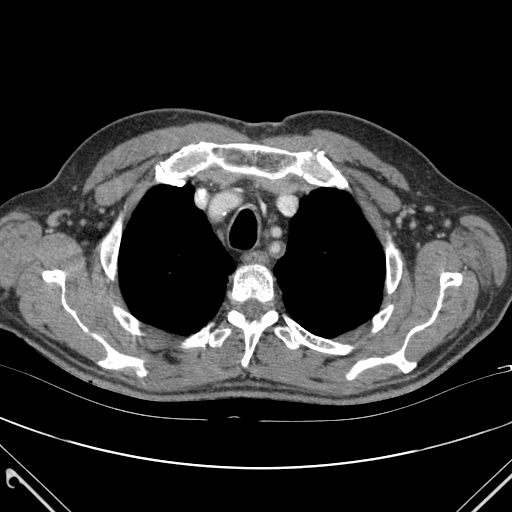 512x512 px, CT
{
  "bone": [
    "x1=156 y1=142 x2=347 y2=187",
    "x1=42 y1=270 x2=87 y2=331",
    "x1=114 y1=307 x2=139 y2=334",
    "x1=275 y1=317 x2=352 y2=354",
    "x1=386 y1=244 x2=401 y2=292",
    "x1=101 y1=221 x2=120 y2=279",
    "x1=184 y1=326 x2=230 y2=347",
    "x1=228 y1=311 x2=277 y2=366",
    "x1=232 y1=265 x2=272 y2=301",
    "x1=94 y1=334 x2=145 y2=376",
    "x1=372 y1=305 x2=392 y2=331",
    "x1=346 y1=272 x2=461 y2=379"
  ],
  "lung": [
    "x1=273 y1=188 x2=385 y2=337",
    "x1=118 y1=184 x2=235 y2=334"
  ]
}